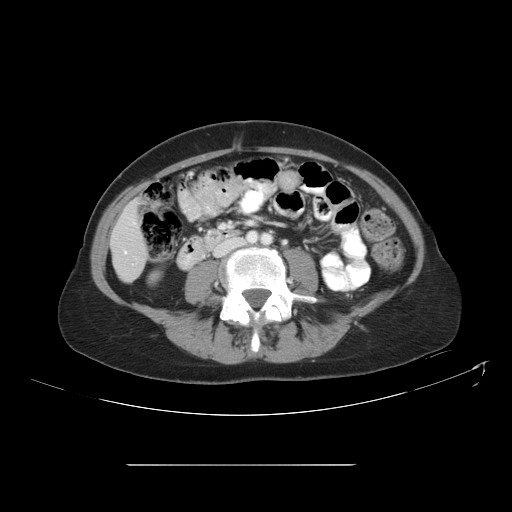
CT slice

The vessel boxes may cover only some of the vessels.
hepatic vessel: x1=124 y1=251 x2=126 y2=253